Brain | 512x512 px | CT slice 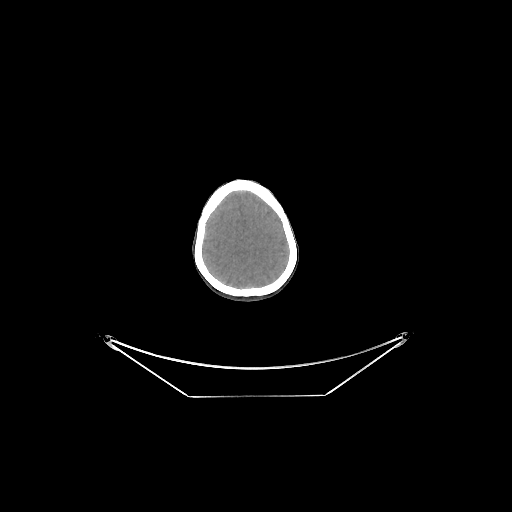
Segmented structures:
• brain: 202, 191, 288, 288